512x512 px, Abdomen, Computed tomography, Slice index 110
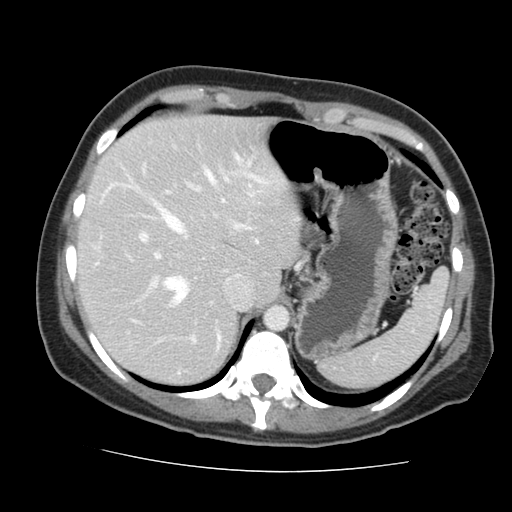
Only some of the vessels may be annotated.
<segmentation partial="true">
  <hepatic_vessel shown="15" total="17">left=190, top=337, right=194, bottom=342; left=151, top=279, right=156, bottom=287; left=140, top=233, right=146, bottom=241; left=234, top=155, right=239, bottom=160; left=255, top=240, right=257, bottom=242; left=155, top=253, right=158, bottom=258; left=204, top=169, right=213, bottom=182; left=248, top=193, right=251, bottom=194; left=242, top=172, right=263, bottom=181; left=224, top=177, right=227, bottom=181; left=234, top=224, right=250, bottom=229; left=187, top=184, right=199, bottom=191; left=247, top=162, right=249, bottom=165; left=217, top=334, right=219, bottom=346; left=164, top=277, right=187, bottom=303</hepatic_vessel>
</segmentation>